512x512 px; Liver; CT slice 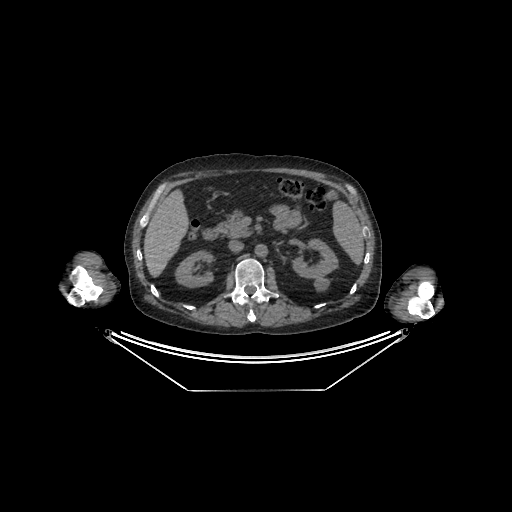 <segmentation>
  <liver>{"x1": 144, "y1": 190, "x2": 188, "y2": 276}</liver>
  <kidney>{"x1": 292, "y1": 239, "x2": 338, "y2": 290}, {"x1": 175, "y1": 250, "x2": 214, "y2": 287}</kidney>
</segmentation>